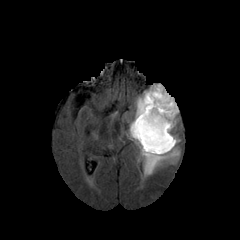
FLAIR magnetic resonance.
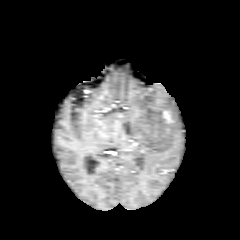
T1-weighted MR.
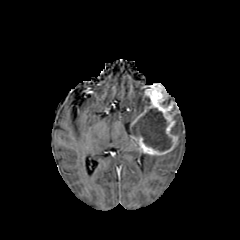
Post-contrast T1-weighted MR.
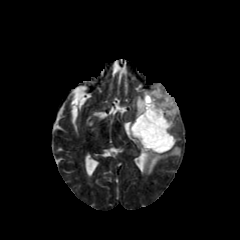
Same slice, T2-weighted magnetic resonance.
Head
Enhancing tumor: box=[130, 83, 179, 155].
Edema: box=[140, 146, 180, 175]; box=[133, 94, 142, 120].
Non-enhancing tumor core: box=[140, 97, 150, 112]; box=[131, 108, 171, 151].